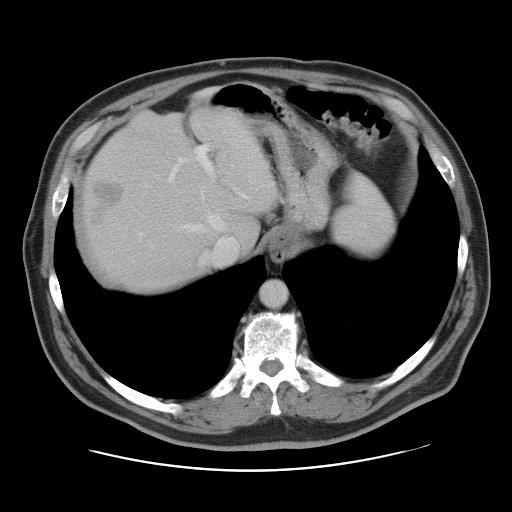

CT scan slice
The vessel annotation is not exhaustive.
The liver tumor appears at rect(88, 178, 128, 225). 6 hepatic vessel regions appear at rect(238, 192, 248, 197); rect(180, 214, 226, 231); rect(201, 237, 237, 264); rect(139, 234, 141, 235); rect(169, 158, 183, 180); rect(194, 146, 212, 172).